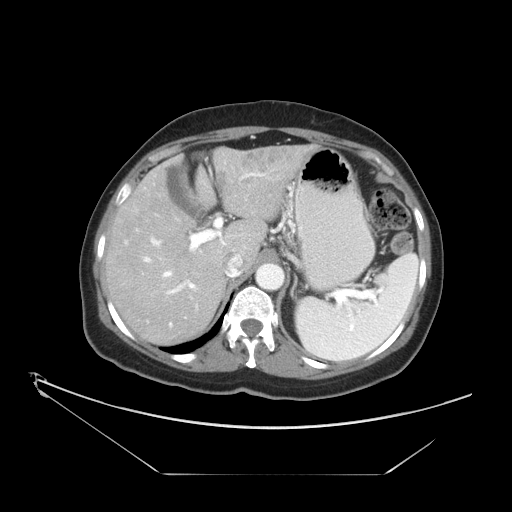
CT, Liver
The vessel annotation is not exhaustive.
hepatic vessel: box=[168, 285, 181, 293]; box=[164, 271, 170, 275]; box=[189, 283, 194, 287]; box=[191, 230, 220, 248]; box=[169, 323, 171, 325]; box=[152, 239, 160, 245]; box=[221, 239, 224, 244]; box=[215, 218, 221, 227]; box=[144, 257, 149, 261] | liver tumor: box=[242, 149, 283, 170]